CT scan slice; Field of view 379x379 mm; 512x512; Liver

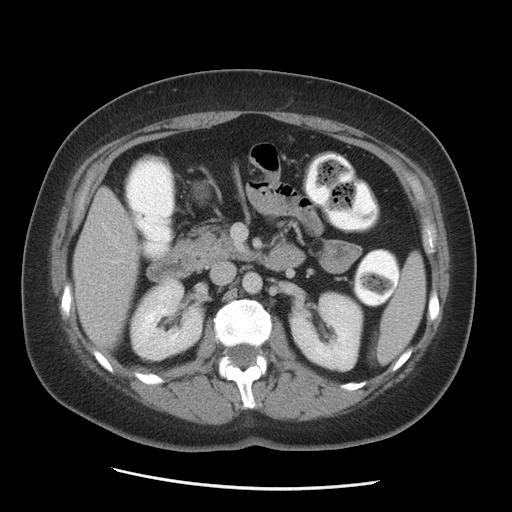
kidney:
  - <box>132,279,201,359</box>
  - <box>292,294,361,369</box>
liver:
  - <box>74,188,141,346</box>